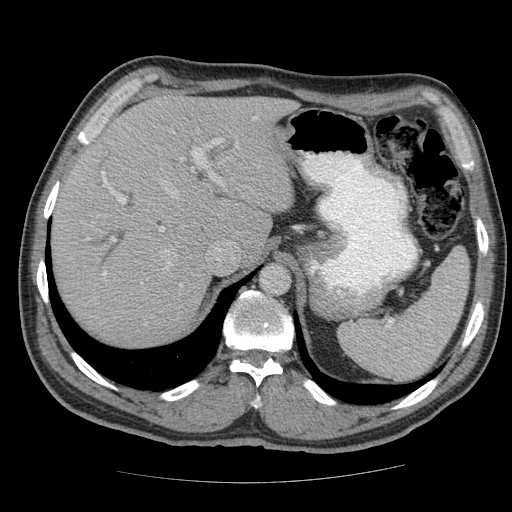 Liver | Image size 512x512 | Computed tomography

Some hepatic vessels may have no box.
Segmented structures:
* hepatic vessel: <bbox>159, 228, 163, 232</bbox>, <bbox>86, 238, 89, 240</bbox>, <bbox>103, 271, 105, 276</bbox>, <bbox>102, 171, 125, 203</bbox>, <bbox>180, 284, 181, 286</bbox>, <bbox>110, 237, 114, 242</bbox>, <bbox>181, 158, 183, 160</bbox>, <bbox>161, 180, 177, 197</bbox>, <bbox>190, 139, 221, 183</bbox>, <bbox>161, 249, 174, 268</bbox>